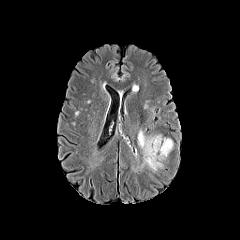
FLAIR MR.
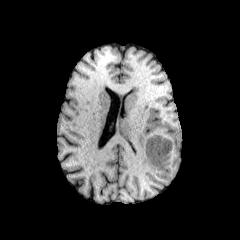
Same slice, T1-weighted MRI.
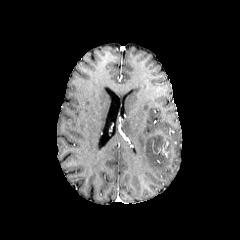
Post-contrast T1-weighted MR image.
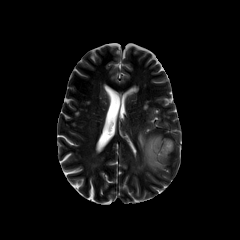
Same slice, T2-weighted magnetic resonance.
Brain
<segmentation>
  <edema>162 138 173 150, 138 131 165 170</edema>
</segmentation>